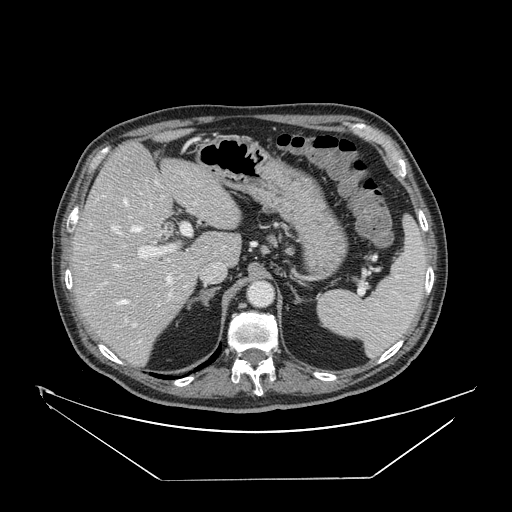
CT
pancreas:
  - region(262, 230, 297, 256)